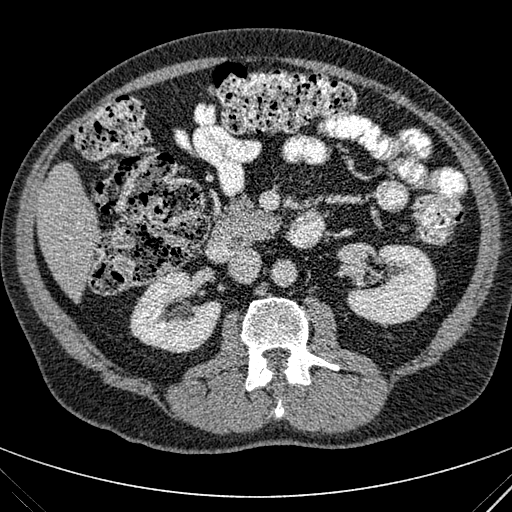
CT image
{"liver": ["[36, 164, 97, 302]"], "kidney": ["[340, 243, 435, 324]", "[130, 269, 220, 352]"]}